Image width 373 mm | Slice index 611 | CT scan slice
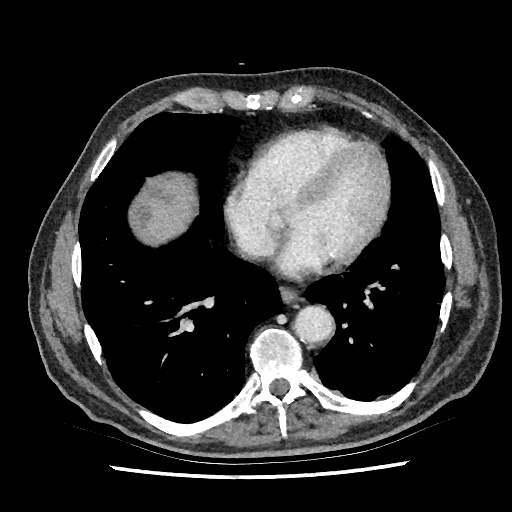
liver: 135,175,194,243 | liver lesion: 132,204,151,229; 146,185,175,204; 163,174,175,183